FLAIR MR image.
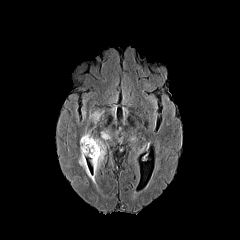
T1-weighted MRI.
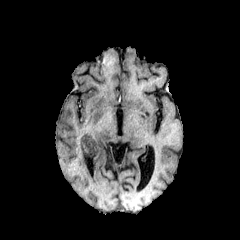
Post-contrast T1-weighted MR image.
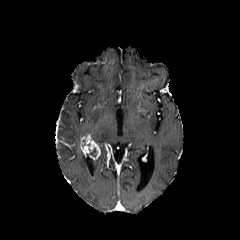
T2-weighted magnetic resonance.
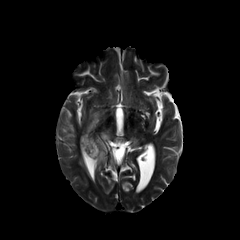
Non-enhancing tumor core = left=86, top=148, right=98, bottom=161.
Enhancing tumor = left=79, top=135, right=100, bottom=160.
Edema = left=93, top=138, right=105, bottom=176; left=89, top=110, right=103, bottom=124; left=101, top=131, right=110, bottom=139; left=78, top=149, right=95, bottom=184.